Field of view 348x348 mm, Image size 512x512, Computed tomography, Slice 96 of 836

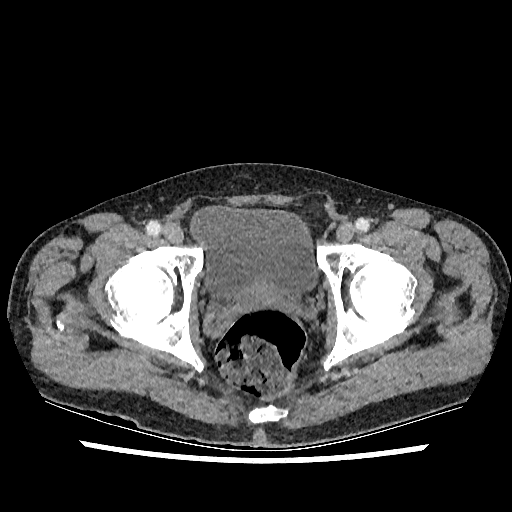
Urinary bladder = (left=192, top=203, right=319, bottom=326).